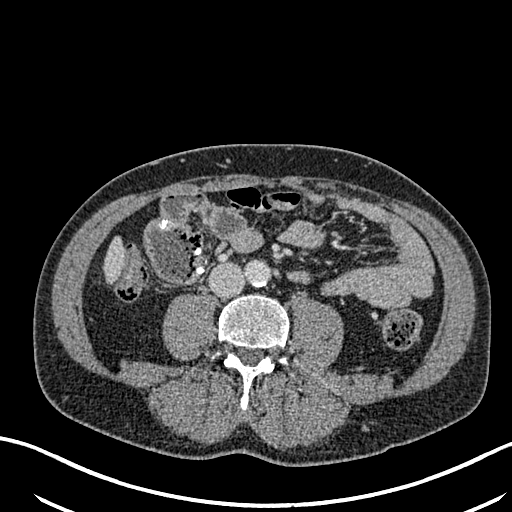

Liver | Image size 512x512 | CT
The liver is at (104,237,123,280).